CT scan slice 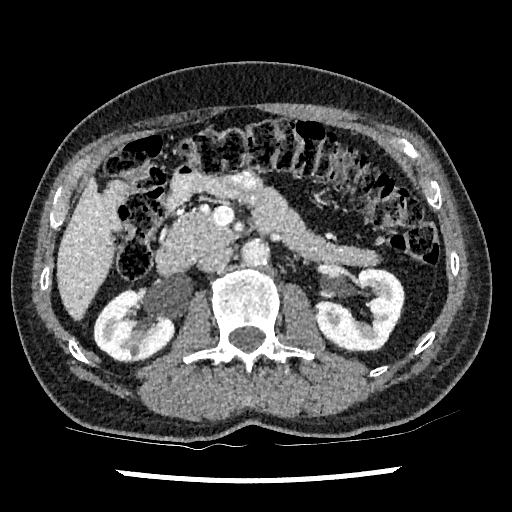 liver: bbox=[58, 176, 113, 319] | kidney: bbox=[317, 270, 403, 349]; bbox=[95, 291, 173, 359]